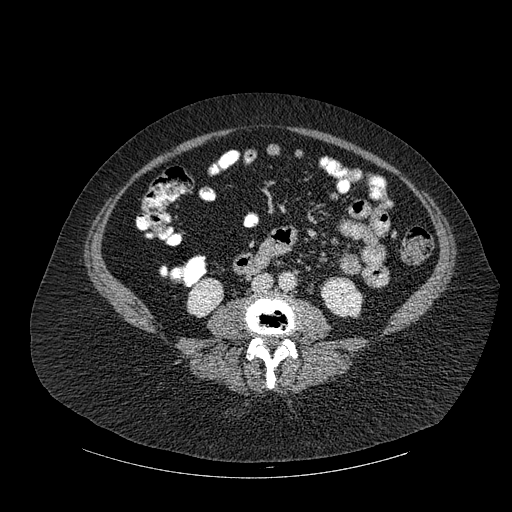 Abdomen. 512x512 px. CT scan slice.

Kidney: (left=187, top=278, right=223, bottom=316), (left=321, top=278, right=361, bottom=316).
Bone: (left=245, top=296, right=297, bottom=388).